Head | Slice 93 of 155
FLAIR MR image.
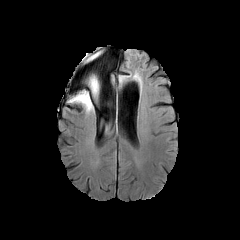
T1-weighted MR image.
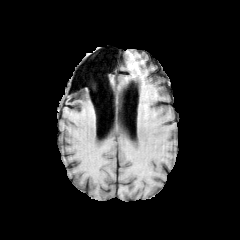
Post-contrast T1-weighted MRI.
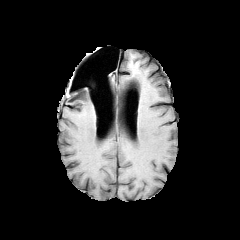
T2-weighted magnetic resonance.
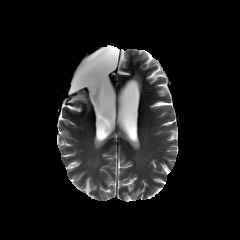
edema:
  - <box>69,74,101,112</box>